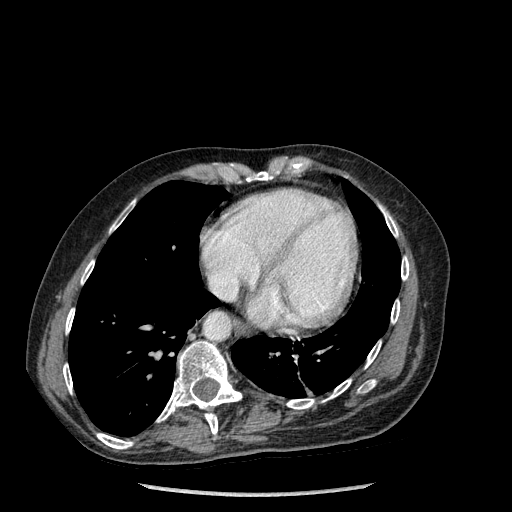

Chest. CT image.
Bone: bounding box 401:256:409:280, 109:199:135:232, 322:379:351:401, 63:363:72:394, 80:260:94:284, 357:379:376:393, 245:171:272:181, 96:433:133:449, 381:207:398:237, 365:340:381:368, 286:399:315:409, 391:299:399:323, 65:308:74:334, 156:341:242:436.
Lung: bounding box 231:179:400:398, 69:180:227:436.